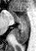 Medial temporal lobe, Magnetic resonance

- posterior hippocampus: region(14, 23, 29, 43)
- anterior hippocampus: region(11, 12, 28, 22)